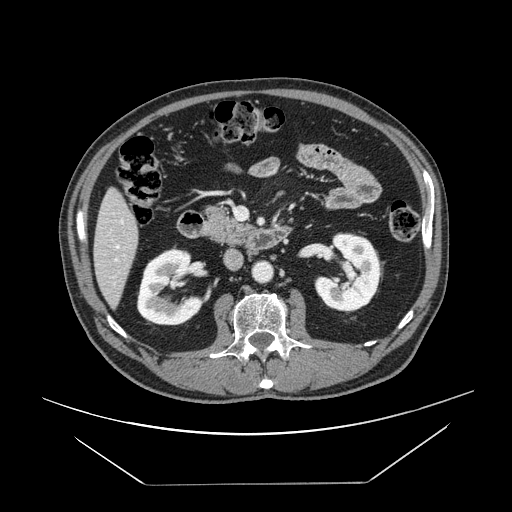 Abdomen; CT slice; Image size 512x512

pancreas: {"x1": 200, "y1": 206, "x2": 255, "y2": 245}